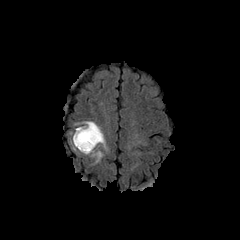
FLAIR MR.
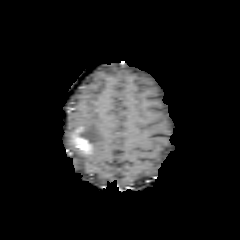
T1-weighted MRI.
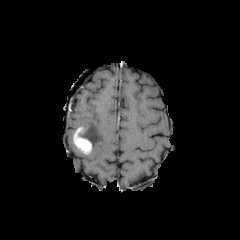
Post-contrast T1-weighted MR image of the same slice.
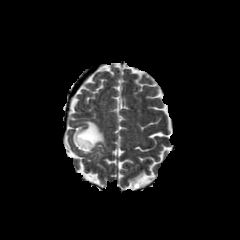
T2-weighted MRI of the same slice.
edema:
  - (82,121,106,162)
non-enhancing_tumor_core:
  - (79,127,96,145)
enhancing_tumor:
  - (73,126,92,154)